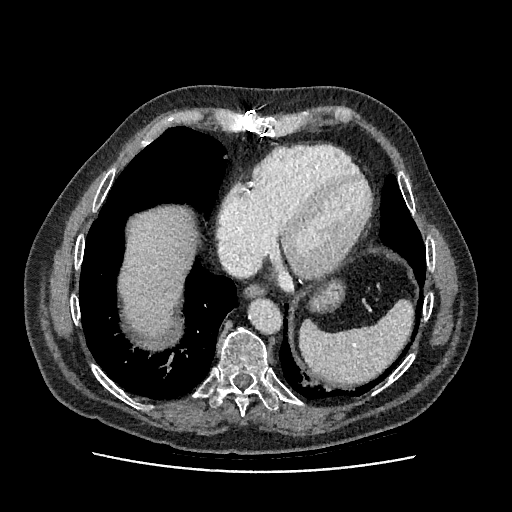
CT slice
Liver — [120, 208, 195, 336].